Abdomen. 512x512 px. CT. Field of view 385x385 mm.

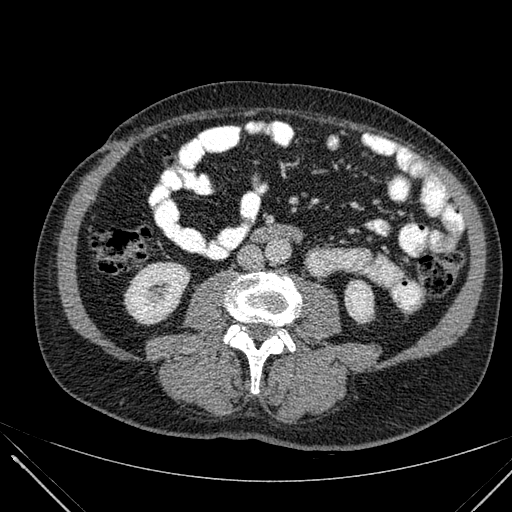

{"kidney": ["box(125, 263, 188, 323)", "box(345, 280, 372, 321)"]}